FLAIR MR.
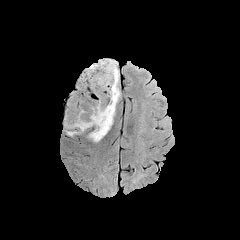
T1-weighted MR image.
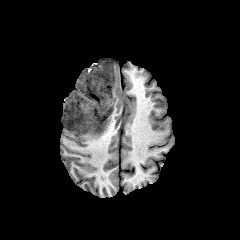
Post-contrast T1-weighted MR.
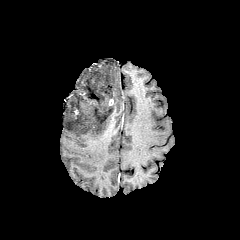
T2-weighted MR image.
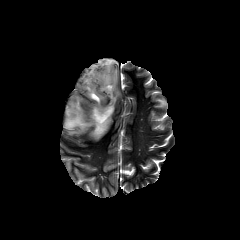
Head | Image size 240x240
3 non-enhancing tumor core regions are bounded by (left=104, top=72, right=111, bottom=93), (left=94, top=99, right=113, bottom=123), (left=100, top=63, right=111, bottom=72). The edema lies within (left=64, top=59, right=120, bottom=141).